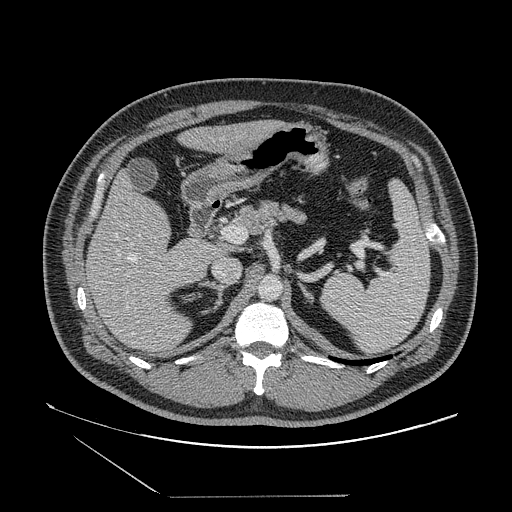 CT slice

Pancreas = (208,198,307,253).